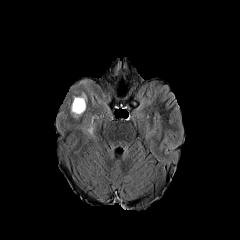
FLAIR MR.
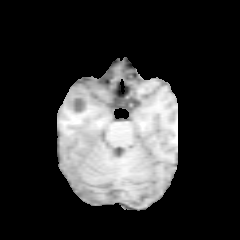
T1-weighted magnetic resonance.
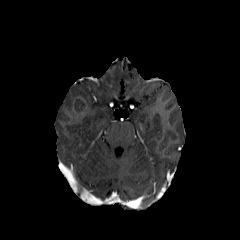
Post-contrast T1-weighted magnetic resonance.
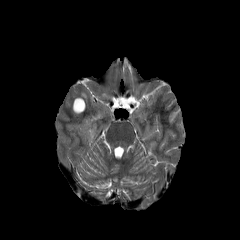
T2-weighted magnetic resonance.
Brain
<segmentation>
  <edema>x1=86 y1=117 x2=94 y2=133, x1=70 y1=103 x2=81 y2=118</edema>
  <non-enhancing_tumor_core>x1=74 y1=99 x2=84 y2=111</non-enhancing_tumor_core>
</segmentation>